CT scan slice | Image width 453 mm 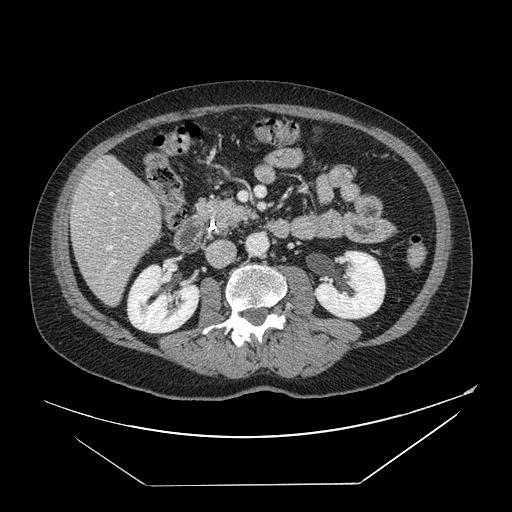

Pancreas: bounding box box=[197, 200, 256, 232].